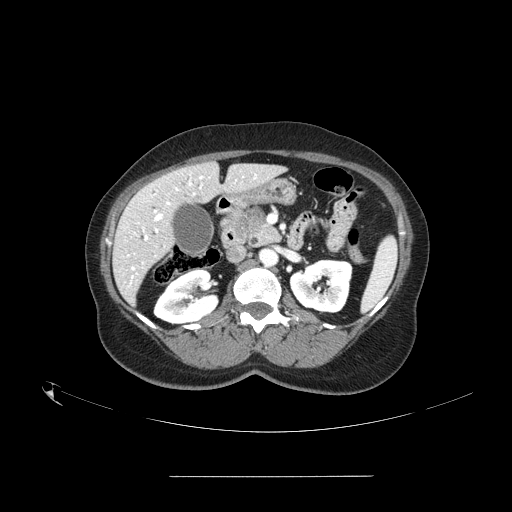
CT

* pancreas: bbox(231, 209, 280, 243)
* pancreatic tumor: bbox(237, 208, 264, 236)